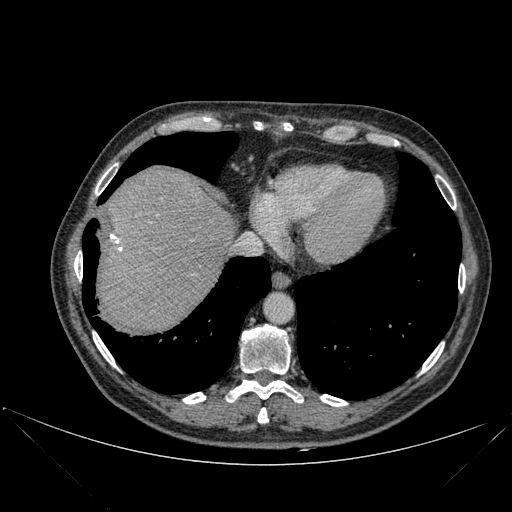 CT slice
{
  "lung": [
    "bbox(294, 152, 461, 399)",
    "bbox(99, 131, 237, 202)",
    "bbox(82, 219, 270, 394)"
  ],
  "liver": [
    "bbox(96, 171, 232, 335)"
  ],
  "bone": [
    "bbox(74, 251, 82, 280)",
    "bbox(458, 264, 465, 292)",
    "bbox(241, 324, 290, 374)",
    "bbox(93, 334, 116, 367)",
    "bbox(440, 177, 455, 209)",
    "bbox(320, 394, 347, 406)",
    "bbox(257, 408, 268, 423)",
    "bbox(183, 392, 205, 403)",
    "bbox(95, 163, 116, 195)",
    "bbox(421, 344, 443, 373)",
    "bbox(283, 123, 292, 130)",
    "bbox(227, 380, 302, 402)"
  ]
}